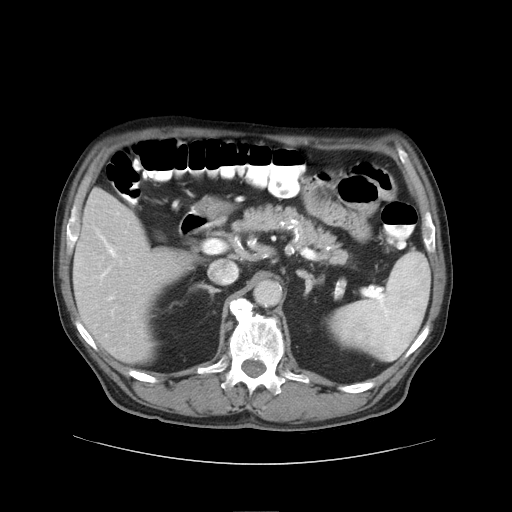

Abdomen; CT scan slice

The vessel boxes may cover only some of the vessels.
<segmentation>
  <hepatic_vessel><bbox>103, 271, 106, 274</bbox>, <bbox>97, 230, 121, 263</bbox></hepatic_vessel>
</segmentation>